Image width 240 mm | 240x240
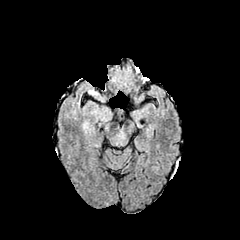
FLAIR MR image.
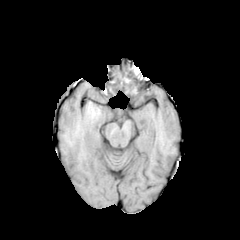
T1-weighted MR image.
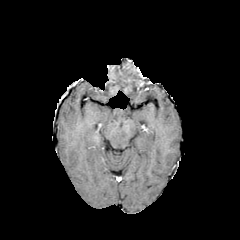
Post-contrast T1-weighted magnetic resonance.
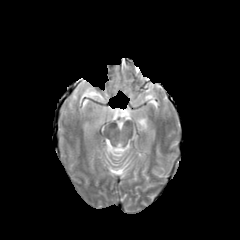
T2-weighted MR of the same slice.
{"edema": ["88,89,102,99"]}